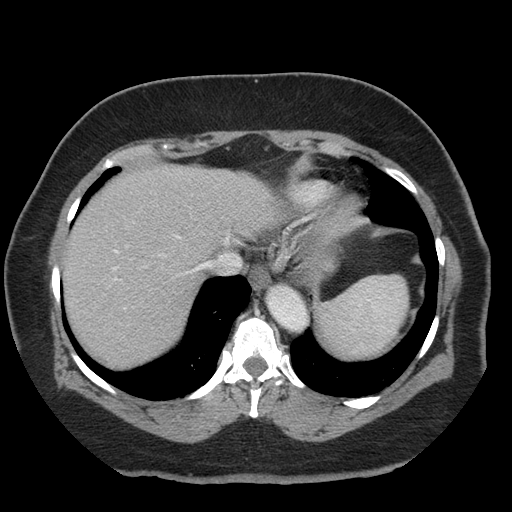 Abdomen | CT slice
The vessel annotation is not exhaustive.
7 hepatic vessel regions are bounded by bbox=[161, 254, 164, 255]; bbox=[176, 236, 178, 238]; bbox=[114, 278, 119, 280]; bbox=[191, 267, 200, 271]; bbox=[219, 256, 240, 265]; bbox=[113, 268, 116, 270]; bbox=[115, 251, 117, 252].